Field of view 340x340 mm | 512x512 px | CT image 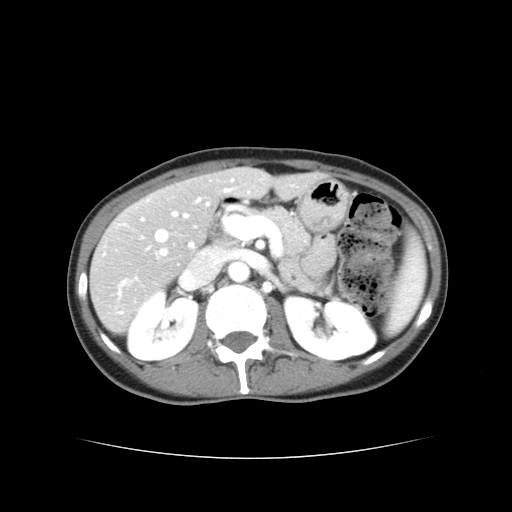

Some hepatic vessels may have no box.
Hepatic vessel — bbox=[157, 231, 167, 241]; bbox=[161, 250, 166, 255]; bbox=[227, 189, 229, 190]; bbox=[185, 215, 187, 216]; bbox=[173, 212, 176, 215]; bbox=[190, 244, 193, 246].